FLAIR magnetic resonance.
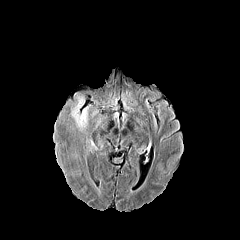
T1-weighted MR.
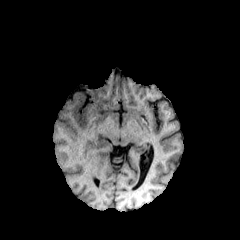
Post-contrast T1-weighted MR.
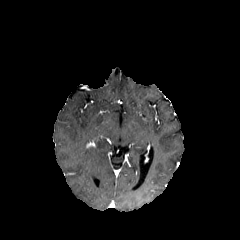
T2-weighted MR image.
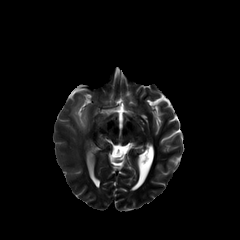
Edema: region(73, 98, 87, 125).